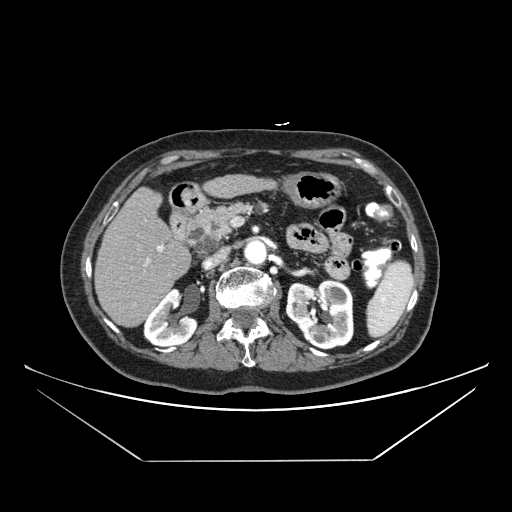 CT scan slice

Pancreatic tumor at 192 233 218 255.
Pancreas at 184 201 271 250.